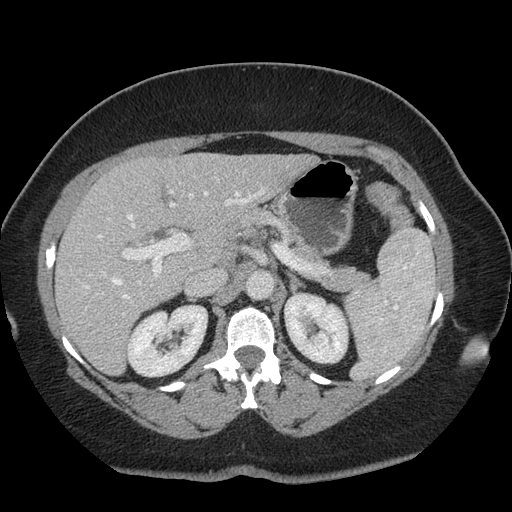
512x512. CT image.
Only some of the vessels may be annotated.
Annotated regions:
* hepatic vessel: x1=190 y1=195 x2=193 y2=197, x1=139 y1=282 x2=141 y2=284, x1=128 y1=214 x2=134 y2=227, x1=98 y1=235 x2=102 y2=238, x1=123 y1=295 x2=129 y2=299, x1=226 y1=188 x2=264 y2=204, x1=204 y1=192 x2=207 y2=195, x1=170 y1=191 x2=173 y2=192, x1=171 y1=204 x2=174 y2=206, x1=82 y1=284 x2=89 y2=288, x1=103 y1=272 x2=106 y2=277, x1=113 y1=278 x2=121 y2=285, x1=124 y1=233 x2=190 y2=276, x1=98 y1=292 x2=103 y2=294, x1=123 y1=314 x2=124 y2=315